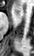
MRI slice; 34x56 px; Medial temporal lobe

anterior hippocampus: [x1=15, y1=9, x2=20, y2=14]